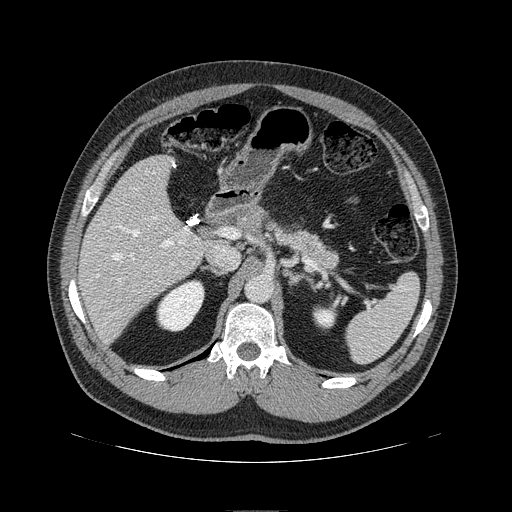
Abdomen, CT slice, 512x512
The pancreas lies within x1=235 y1=205 x2=337 y2=268.